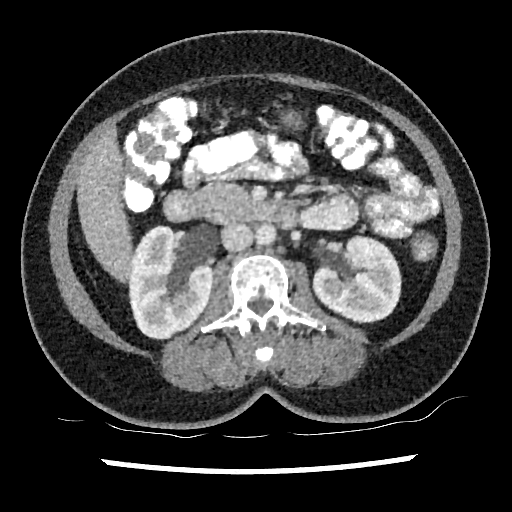
CT slice.

<segmentation>
  <liver>l=78, t=132, r=131, b=279</liver>
  <kidney>l=314, t=237, r=400, b=321; l=130, t=227, r=212, b=338</kidney>
</segmentation>